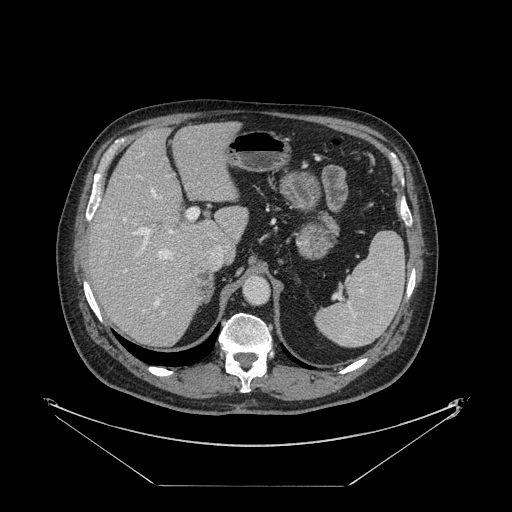

Abdomen; CT slice

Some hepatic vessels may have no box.
Hepatic vessel at 134, 227, 151, 254; 137, 175, 140, 177; 125, 269, 126, 270; 162, 312, 164, 313; 153, 300, 158, 306; 169, 229, 172, 232.
Liver tumor at 193, 271, 210, 301.